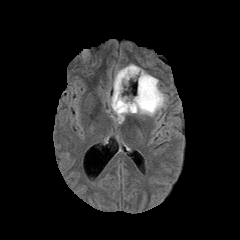
FLAIR magnetic resonance.
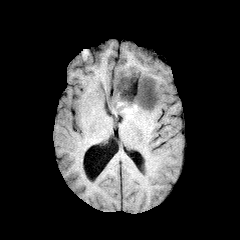
T1-weighted MRI.
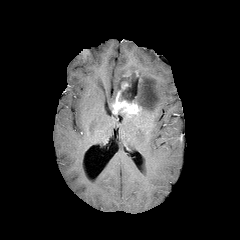
Post-contrast T1-weighted MR.
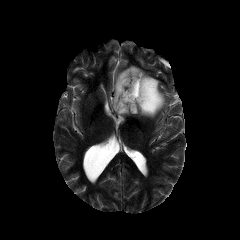
Same slice, T2-weighted MRI.
Head; 240x240
2 non-enhancing tumor core regions appear at (left=116, top=72, right=157, bottom=111), (left=114, top=112, right=126, bottom=121). The edema is located at (left=109, top=64, right=167, bottom=117). The enhancing tumor is at (left=112, top=82, right=142, bottom=114).